CT image. Slice 88 of 122. 512x512.

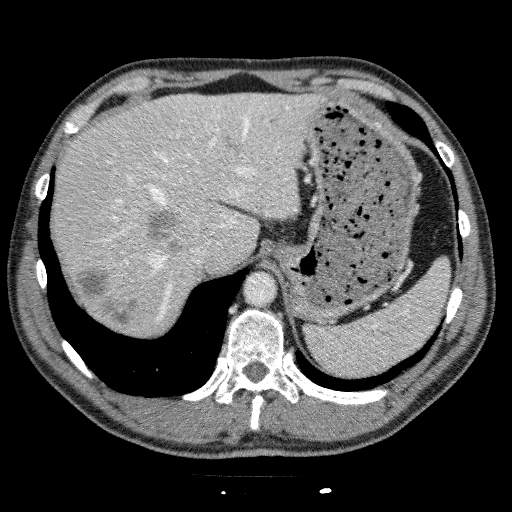

Liver: bounding box x1=52, y1=92, x2=323, y2=336.
Liver lesion: bounding box x1=224, y1=136, x2=243, y2=155; x1=102, y1=299, x2=139, y2=326; x1=76, y1=265, x2=112, y2=301; x1=143, y1=207, x2=184, y2=255.